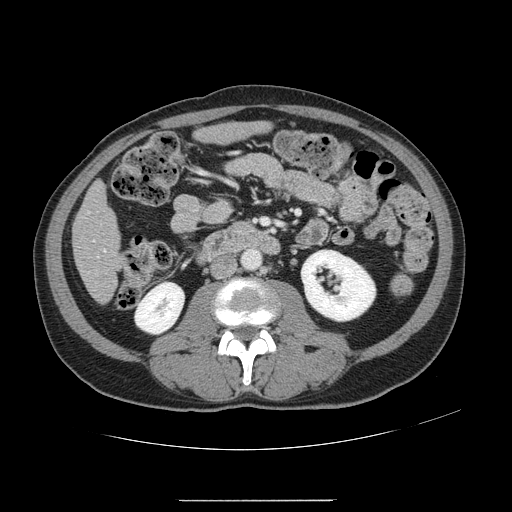
Computed tomography; Abdomen
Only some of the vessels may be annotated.
Annotated regions:
• hepatic vessel: (104,250,105,251)